Head
FLAIR magnetic resonance.
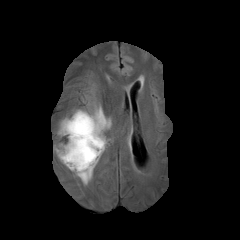
T1-weighted magnetic resonance.
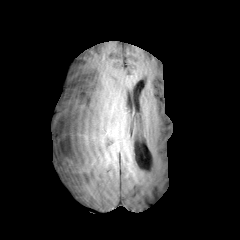
Post-contrast T1-weighted MR image.
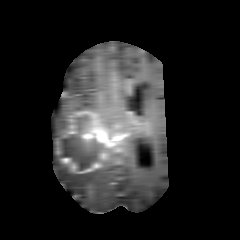
T2-weighted MR image.
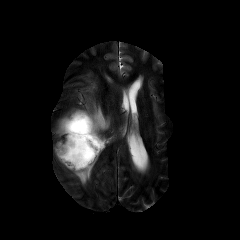
Annotated regions:
• edema: 54:140:59:161, 55:97:111:137, 67:168:92:184
• non-enhancing tumor core: 58:115:104:172
• enhancing tumor: 79:163:100:172, 72:111:112:160, 67:125:77:133